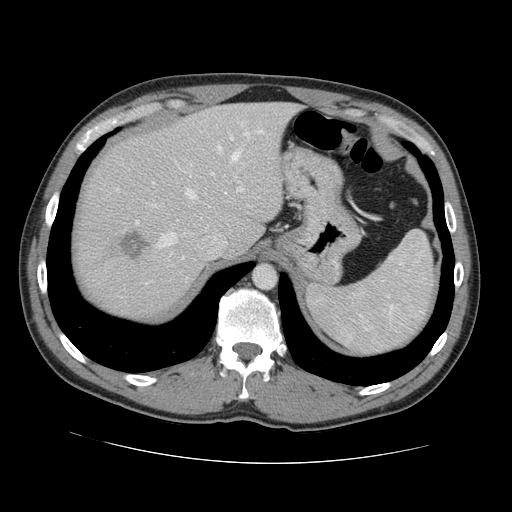 Abdomen. Computed tomography.

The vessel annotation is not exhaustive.
liver tumor: (119,231,149,259) | [15/22] hepatic vessel: (169,252,171,256), (239,122,244,127), (210,172,213,174), (216,146,220,152), (172,159,181,170), (231,152,239,161), (135,220,138,223), (243,131,248,138), (186,189,195,199), (229,133,232,139), (256,129,265,135), (189,172,191,175), (157,233,176,246), (236,181,242,191), (144,280,152,284)